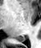 Hippocampus; MRI slice
posterior hippocampus: x1=17 y1=37 x2=25 y2=41